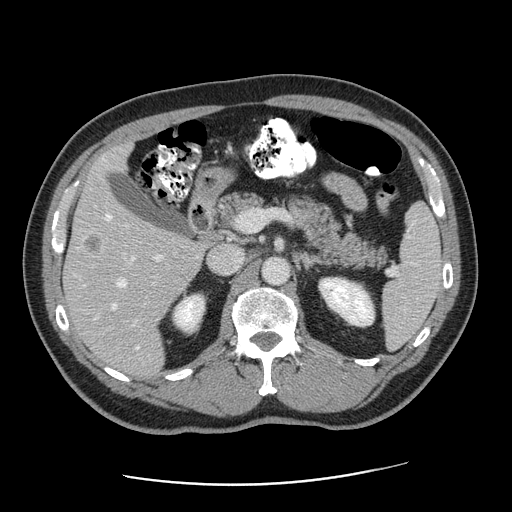

CT.
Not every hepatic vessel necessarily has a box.
Hepatic vessel: bounding box (106, 215, 111, 218), (236, 213, 250, 232), (136, 346, 138, 348), (118, 278, 126, 285), (95, 317, 97, 318), (112, 303, 116, 308), (154, 254, 161, 259), (203, 245, 205, 246), (210, 244, 243, 273), (132, 256, 134, 259).
Liver tumor: bounding box (81, 233, 106, 256).